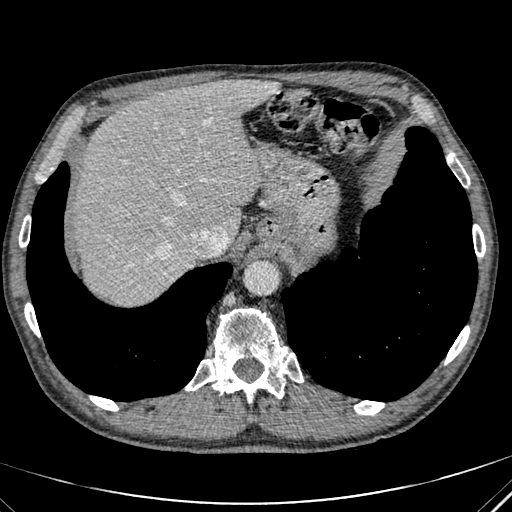

CT image
Annotated regions:
* liver: 76,80,278,304